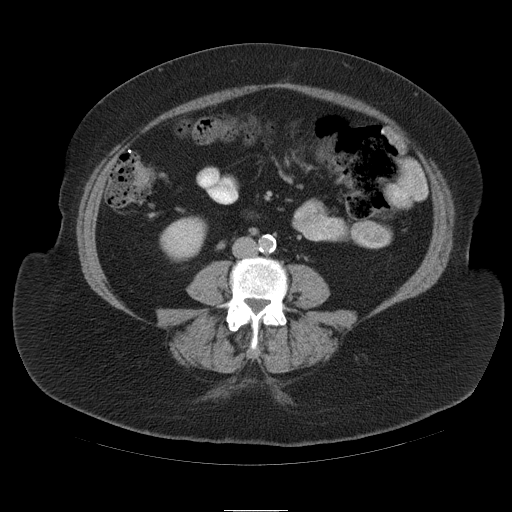
CT slice
The colon tumor is at rect(133, 162, 151, 187).